CT slice; Liver; Image size 512x512
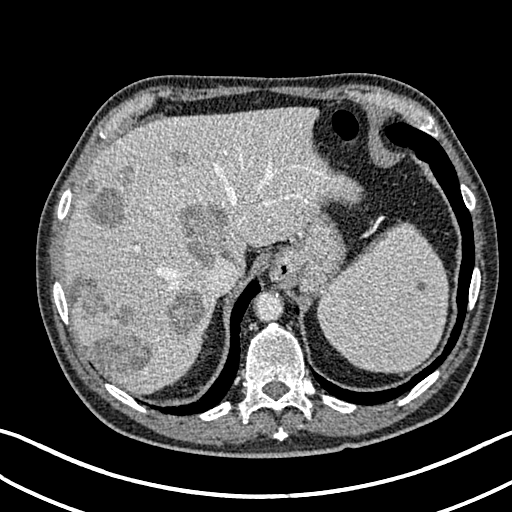 Liver lesion: <bbox>167, 287, 204, 336</bbox>, <bbox>170, 150, 188, 166</bbox>, <bbox>86, 187, 124, 228</bbox>, <bbox>67, 277, 134, 325</bbox>, <bbox>179, 203, 235, 267</bbox>, <bbox>116, 165, 134, 185</bbox>, <bbox>86, 180, 95, 192</bbox>, <bbox>84, 333, 152, 379</bbox>.
Liver: <bbox>64, 108, 357, 392</bbox>.